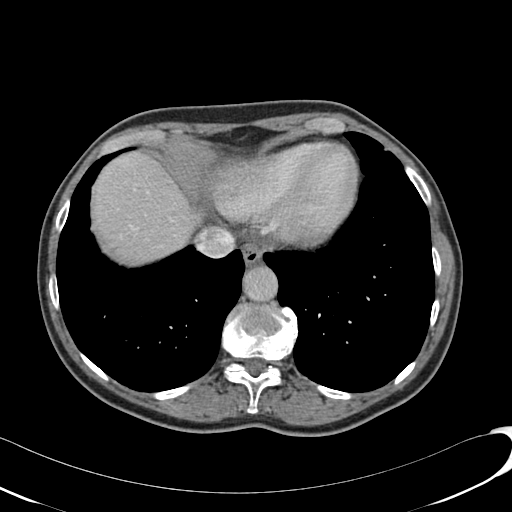 CT, 512x512 px

* liver: [x1=93, y1=154, x2=205, y2=262]